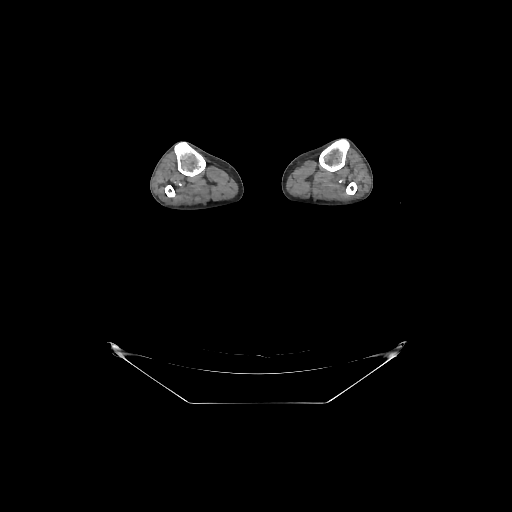

CT.
4 bone regions appear at l=165, t=185, r=175, b=197; l=346, t=182, r=357, b=194; l=174, t=142, r=205, b=176; l=319, t=139, r=349, b=171.